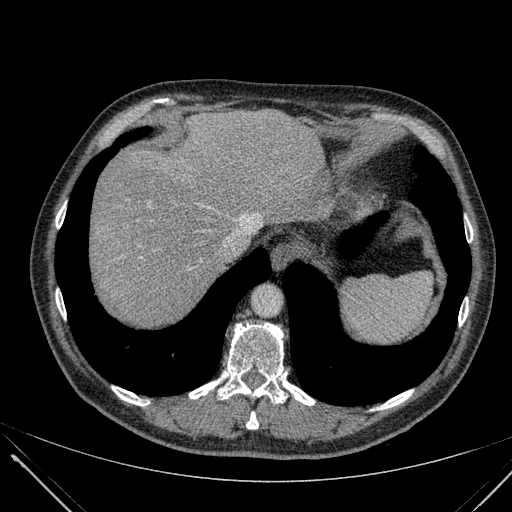

Image size 512x512 | CT

Annotated regions:
- liver: 90, 109, 327, 327